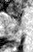

MRI, Medial temporal lobe, 33x52
• posterior hippocampus: (13,40,20,46)